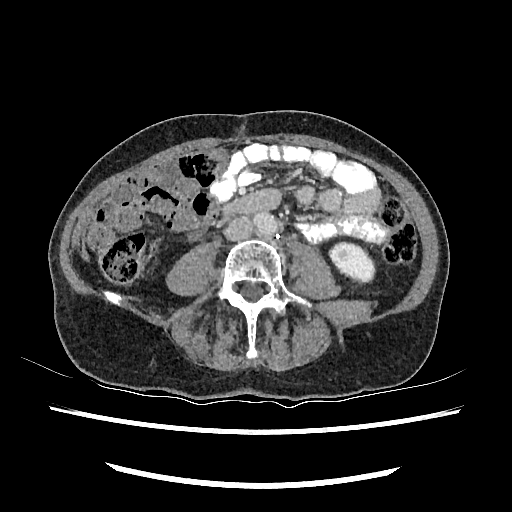
Abdomen | CT scan slice | 512x512

kidney: 331:244:372:279